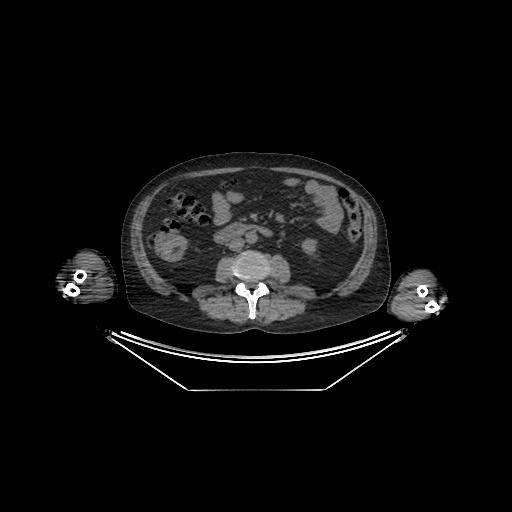
CT.

The kidney is located at left=301, top=238, right=317, bottom=256.